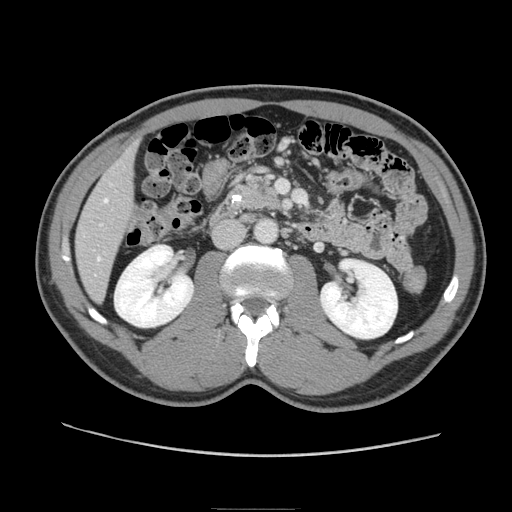
CT image | 512x512
<segmentation>
  <pancreas>l=232, t=172, r=282, b=211</pancreas>
</segmentation>